Liver, CT, 512x512 px, Slice 45/124 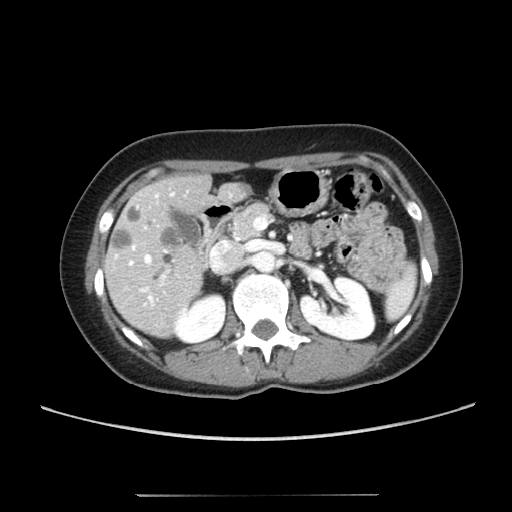
Findings:
* kidney: [x1=175, y1=297, x2=224, y2=341], [x1=301, y1=278, x2=373, y2=339]
* liver lesion: [x1=159, y1=226, x2=183, y2=249], [x1=110, y1=228, x2=131, y2=248], [x1=235, y1=183, x2=253, y2=196], [x1=126, y1=206, x2=140, y2=222]
* liver: [x1=104, y1=174, x2=248, y2=340]